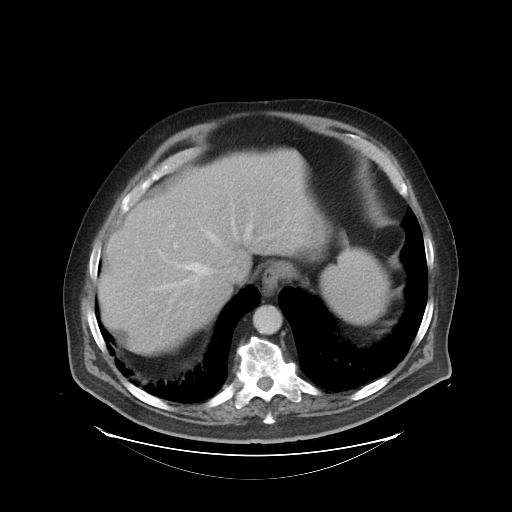

Abdomen | 512x512 px | CT scan slice
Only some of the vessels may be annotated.
{"hepatic_vessel": ["160,324,163,336", "201,228,222,246", "175,243,177,248", "181,302,183,303", "166,291,183,312", "152,250,211,289", "251,213,252,215", "231,214,235,235", "231,202,232,206", "246,220,251,238"]}